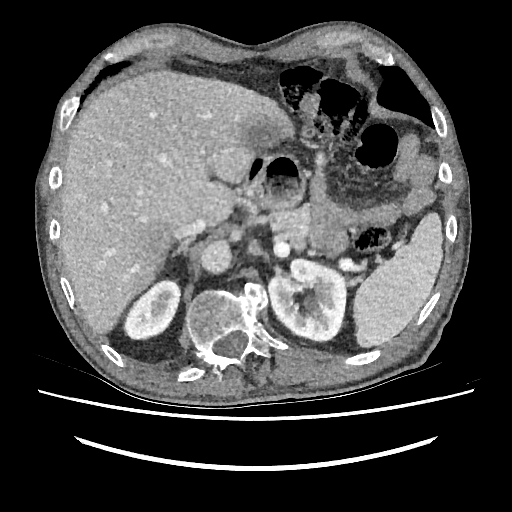
CT; 512x512
- liver: box(60, 71, 294, 332)
- kidney: box(125, 281, 179, 338); box(269, 259, 345, 340)
- focal liver lesion: box(242, 118, 284, 153); box(143, 224, 169, 259)